240x240 px
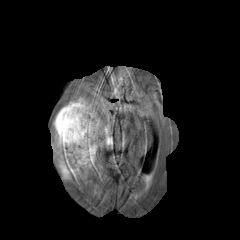
FLAIR magnetic resonance.
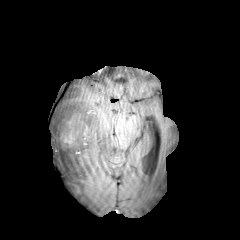
T1-weighted MRI of the same slice.
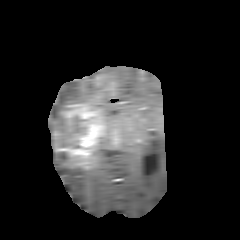
Same slice, post-contrast T1-weighted MR.
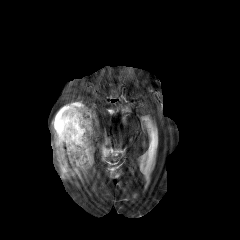
T2-weighted MR image.
Non-enhancing tumor core: bounding box 52, 112, 65, 132; 54, 151, 69, 167.
Edema: bounding box 51, 96, 97, 132; 59, 157, 97, 184; 97, 122, 112, 148.
Enhancing tumor: bounding box 53, 102, 103, 167.